FLAIR MR image.
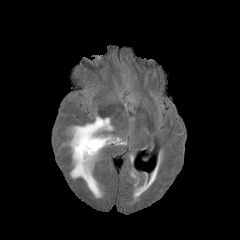
T1-weighted MR image.
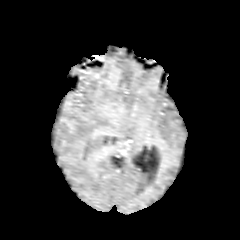
Post-contrast T1-weighted MR image.
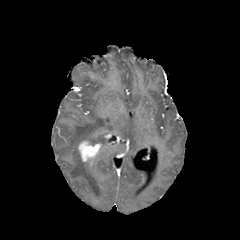
T2-weighted MR image.
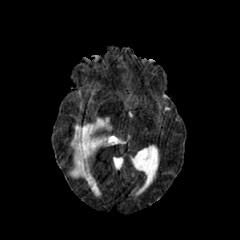
Brain
The edema appears at [x1=70, y1=116, x2=112, y2=197]. The enhancing tumor is located at [x1=75, y1=138, x2=105, y2=168].